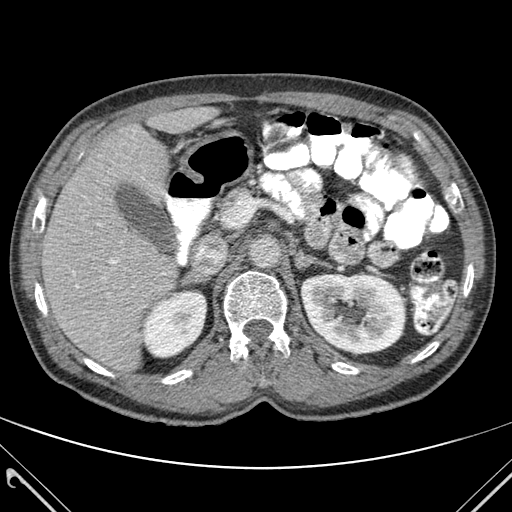

CT scan slice | Abdomen

Liver at (left=152, top=107, right=212, bottom=133), (left=41, top=125, right=175, bottom=370).
Bone at (left=35, top=284, right=46, bottom=314), (left=224, top=271, right=289, bottom=359), (left=412, top=342, right=438, bottom=362), (left=85, top=359, right=112, bottom=375), (left=332, top=362, right=357, bottom=373), (left=33, top=194, right=46, bottom=235), (left=447, top=184, right=462, bottom=204), (left=464, top=265, right=473, bottom=295), (left=163, top=370, right=191, bottom=383).
Kidney at (left=302, top=275, right=404, bottom=352), (left=144, top=292, right=205, bottom=356).